Image width 411 mm | CT
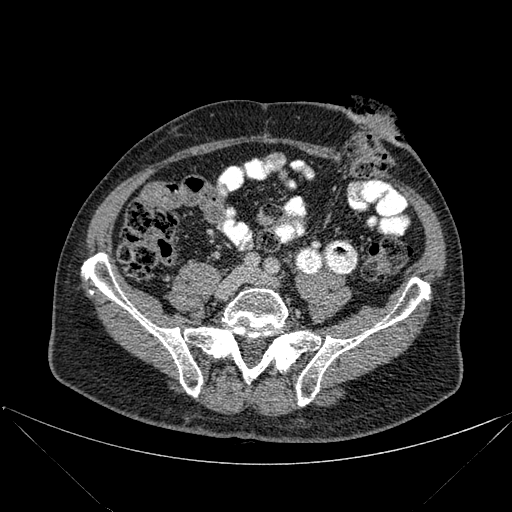

The bone lies within l=82, t=253, r=430, b=405.